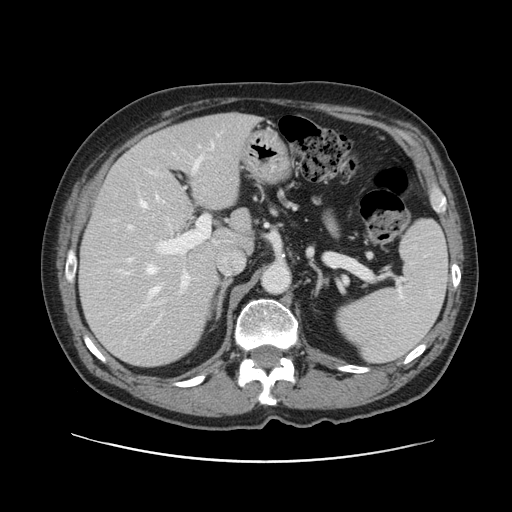
CT slice | Liver
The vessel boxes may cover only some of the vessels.
Findings:
- hepatic vessel: (left=181, top=273, right=189, bottom=287), (left=212, top=142, right=213, bottom=147), (left=117, top=270, right=122, bottom=271), (left=193, top=156, right=202, bottom=171), (left=147, top=265, right=155, bottom=273), (left=162, top=201, right=164, bottom=202), (left=140, top=201, right=146, bottom=206), (left=148, top=170, right=153, bottom=173), (left=156, top=194, right=158, bottom=199), (left=123, top=272, right=128, bottom=273), (left=149, top=287, right=159, bottom=296), (left=128, top=258, right=132, bottom=261), (left=127, top=225, right=131, bottom=228)